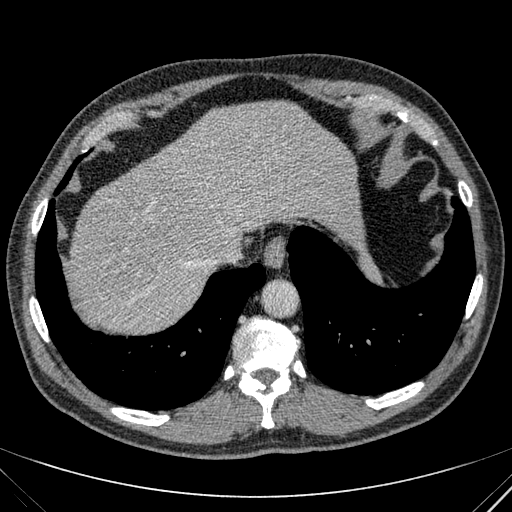

CT slice
<segmentation>
  <liver>[x1=67, y1=103, x2=364, y2=331]</liver>
</segmentation>